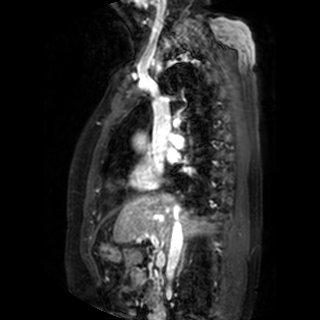
MR
left atrium: x1=168, y1=151, x2=176, y2=162